T2-weighted MR.
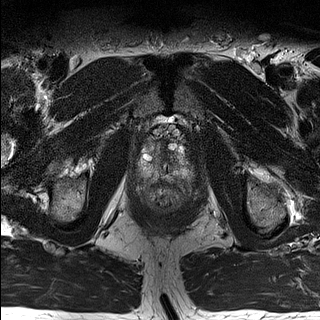
ADC MR image.
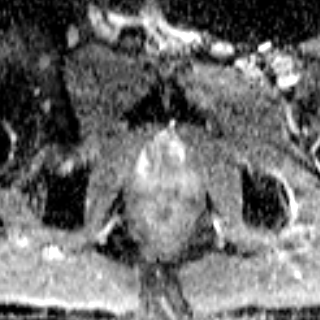
The prostate peripheral zone appears at (left=139, top=141, right=192, bottom=181). The prostate transition zone is located at (left=155, top=142, right=178, bottom=172).